FLAIR magnetic resonance.
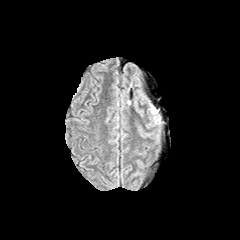
T1-weighted magnetic resonance.
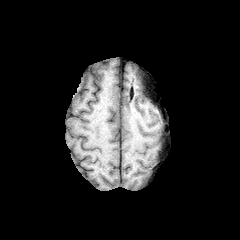
Post-contrast T1-weighted MRI.
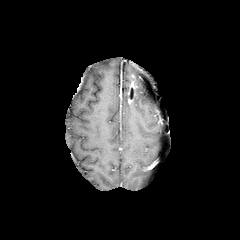
T2-weighted MR.
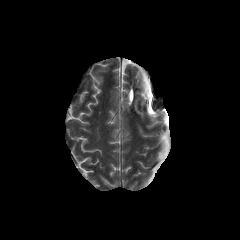
Head
Edema = <box>138,92,147,104</box>, <box>147,108,160,126</box>.